Slice 22 of 49. Liver. Computed tomography. 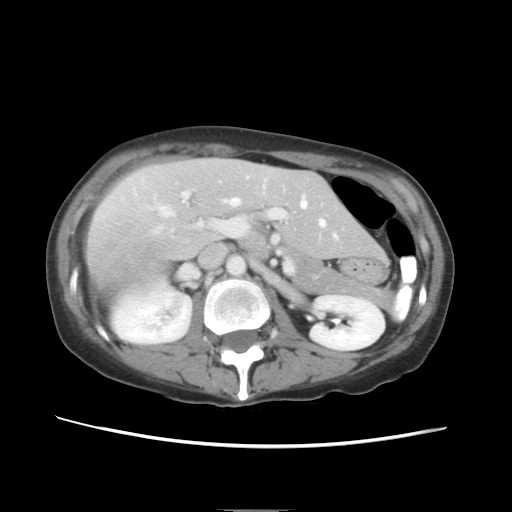

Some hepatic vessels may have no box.
Liver tumor: 87, 221, 173, 287.
Hepatic vessel: 268, 209, 286, 217; 157, 204, 173, 215; 334, 234, 337, 237; 182, 191, 188, 201; 154, 226, 161, 231; 223, 198, 239, 205; 170, 226, 175, 236; 319, 219, 325, 225; 192, 217, 247, 236; 300, 196, 306, 207; 134, 191, 135, 194.